512x512 px; Slice 237 of 781; CT image

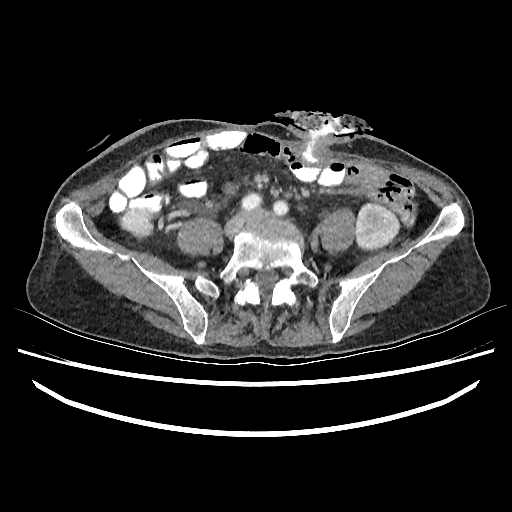

Segmented structures:
* kidney: x1=356 y1=204 x2=398 y2=248, x1=386 y1=255 x2=400 y2=263, x1=122 y1=216 x2=141 y2=233